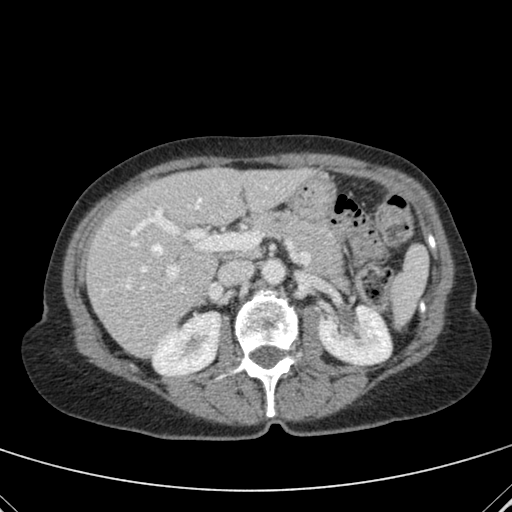
CT slice | Abdomen
2 kidney regions are bounded by 153 314 219 374, 319 307 390 364. The liver is at 87 168 309 355.